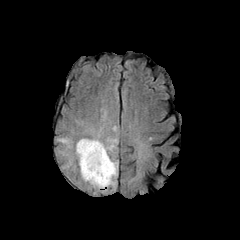
FLAIR MR.
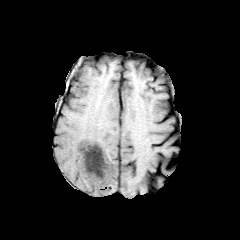
Same slice, T1-weighted MRI.
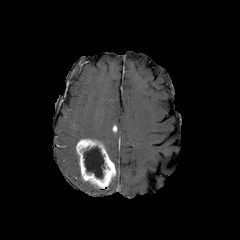
Post-contrast T1-weighted MRI.
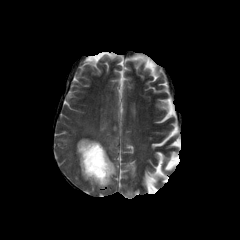
T2-weighted magnetic resonance.
Image size 240x240; Head
Non-enhancing tumor core — (left=84, top=146, right=105, bottom=179).
Edema — (left=55, top=105, right=120, bottom=194).
Enhancing tumor — (left=76, top=139, right=116, bottom=188).